FLAIR magnetic resonance.
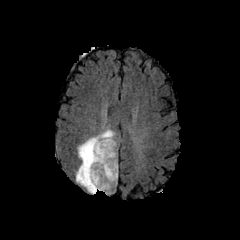
T1-weighted MR image.
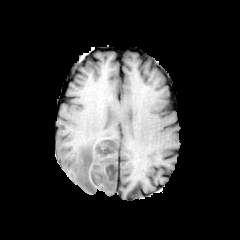
Post-contrast T1-weighted magnetic resonance.
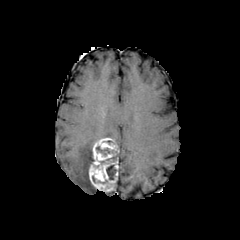
T2-weighted MR.
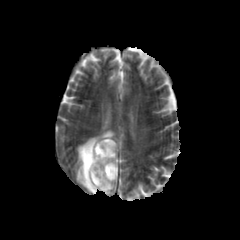
Head
The edema is at 75,129,115,194. The non-enhancing tumor core is at 106,165,115,179. The enhancing tumor is located at 89,137,118,193.